CT scan slice.
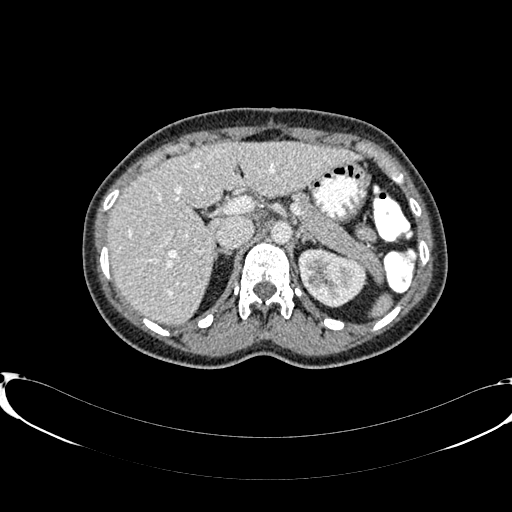

liver: left=106, top=142, right=361, bottom=324 | kidney: left=300, top=251, right=364, bottom=306